CT scan slice, Slice index 128 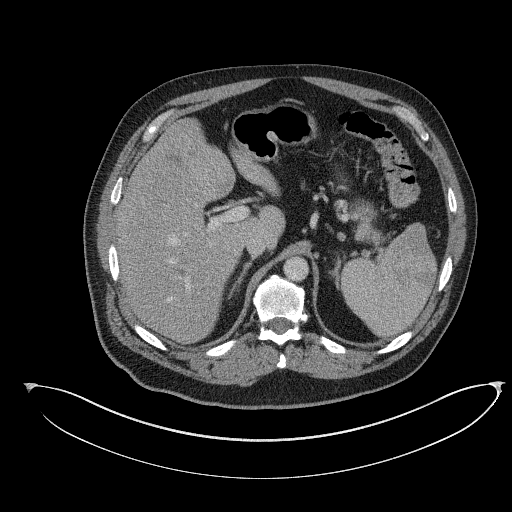

The pancreas is at 362:225:381:243.